FLAIR magnetic resonance.
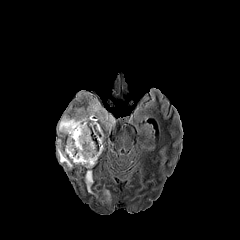
T1-weighted MRI.
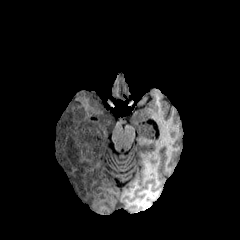
Post-contrast T1-weighted magnetic resonance.
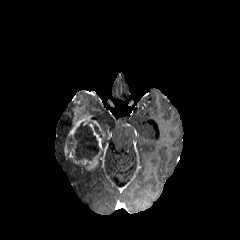
T2-weighted magnetic resonance.
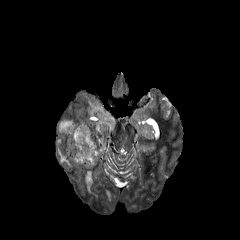
Brain
2 non-enhancing tumor core regions appear at bbox=[63, 100, 76, 138]; bbox=[74, 123, 99, 159]. The enhancing tumor is located at bbox=[64, 95, 106, 172]. 4 edema regions are located at bbox=[85, 171, 94, 194]; bbox=[56, 115, 67, 137]; bbox=[87, 97, 114, 127]; bbox=[55, 138, 73, 169].